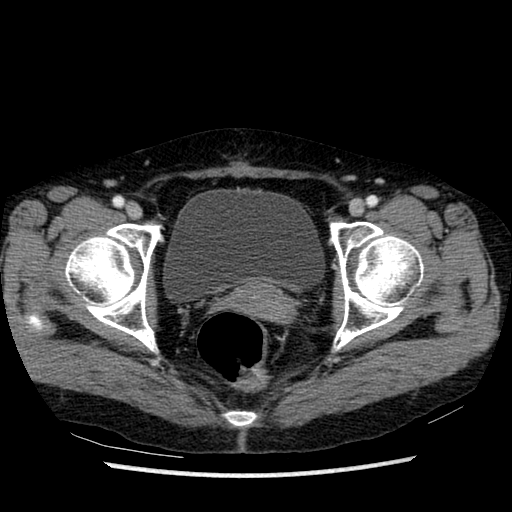
512x512 px; CT
urinary_bladder:
  - [162, 187, 325, 303]